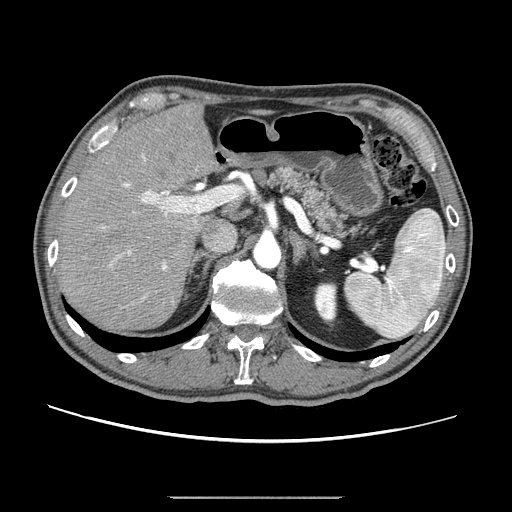

CT scan slice

pancreas:
  - (left=269, top=169, right=358, bottom=236)